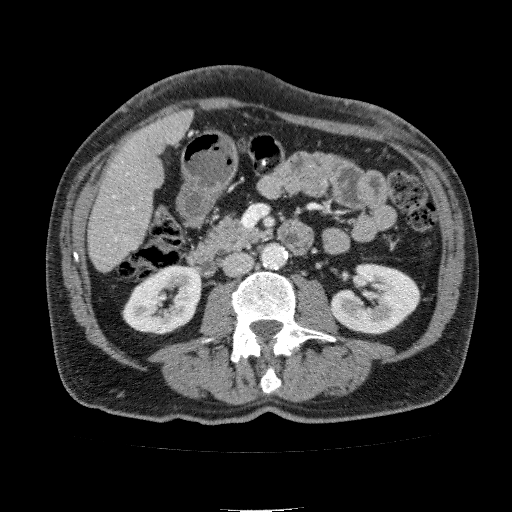

CT slice
kidney:
  - bbox=[332, 265, 418, 332]
  - bbox=[124, 266, 200, 332]
liver:
  - bbox=[89, 109, 193, 270]